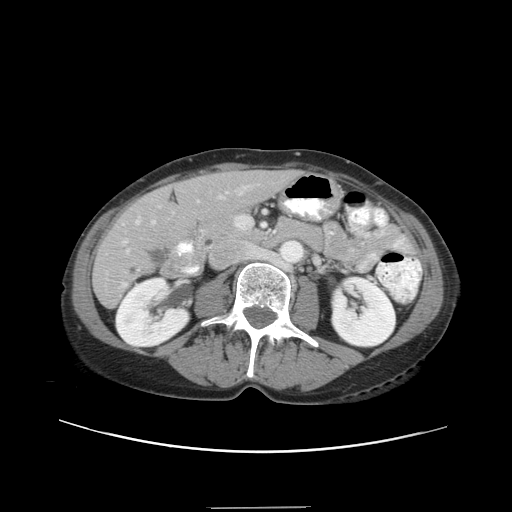
512x512 px; CT scan slice
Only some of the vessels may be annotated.
10 hepatic vessel regions appear at 197:200:199:202, 236:186:248:194, 151:220:155:223, 122:238:127:244, 126:249:129:253, 121:282:126:287, 172:212:174:214, 218:195:224:199, 225:191:228:193, 136:216:140:224.